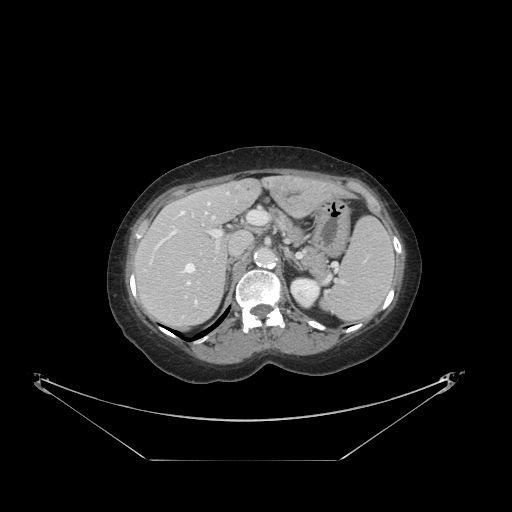

CT image
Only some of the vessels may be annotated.
Hepatic vessel — <box>178,211,183,215</box>, <box>227,192,228,194</box>, <box>248,210,267,223</box>, <box>205,212,206,214</box>, <box>155,247,156,249</box>, <box>187,282,189,284</box>, <box>181,264,193,272</box>, <box>212,216,214,219</box>, <box>160,232,174,243</box>, <box>207,202,210,204</box>, <box>208,230,221,238</box>, <box>195,301,196,304</box>.